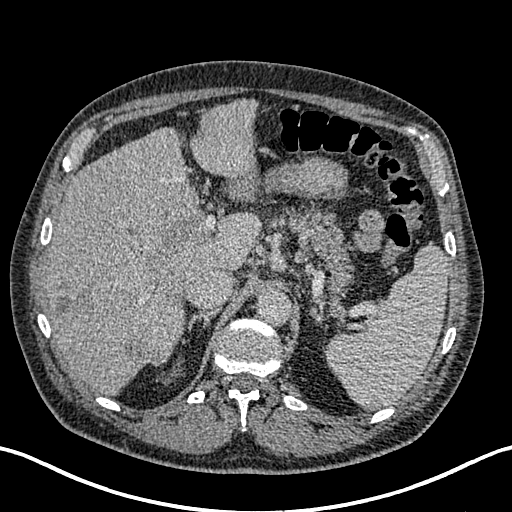 Computed tomography. Abdomen.
Hepatic lesion at (x1=145, y1=219, x2=198, y2=283), (x1=125, y1=334, x2=160, y2=363), (x1=55, y1=282, x2=93, y2=315).
Liver at (x1=192, y1=100, x2=258, y2=201), (x1=45, y1=126, x2=261, y2=394).